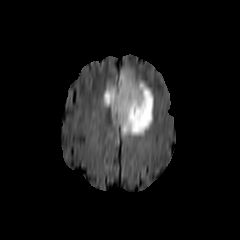
FLAIR MR.
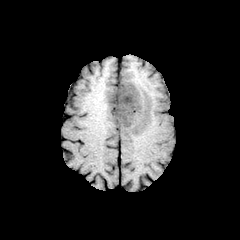
T1-weighted MRI.
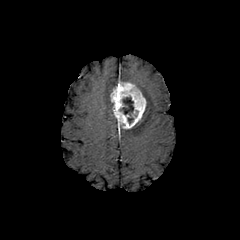
Same slice, post-contrast T1-weighted magnetic resonance.
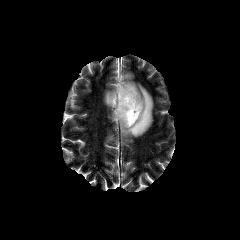
T2-weighted magnetic resonance of the same slice.
240x240 px
Findings:
* non-enhancing tumor core: [121, 97, 133, 123]
* enhancing tumor: [110, 78, 146, 128]
* edema: [103, 84, 114, 109], [120, 70, 153, 137]